Field of view 500x500 mm; CT scan slice 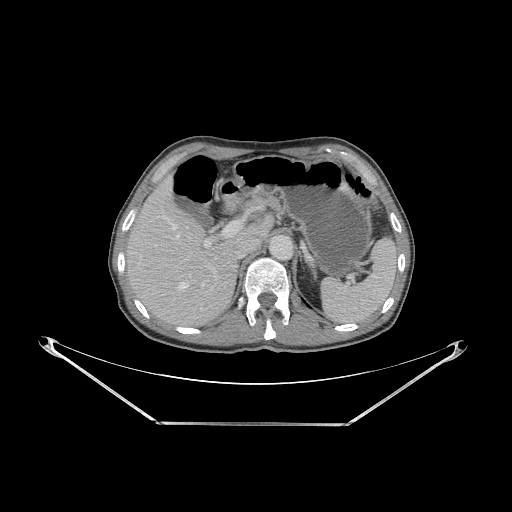 2 liver regions are located at 236, 191, 251, 200; 127, 176, 267, 327. 10 bone regions are bounded by 391, 213, 400, 231; 135, 300, 148, 317; 177, 327, 199, 333; 398, 254, 404, 271; 335, 324, 357, 331; 265, 319, 274, 339; 245, 258, 289, 324; 122, 211, 134, 230; 382, 298, 393, 312; 118, 253, 124, 271.